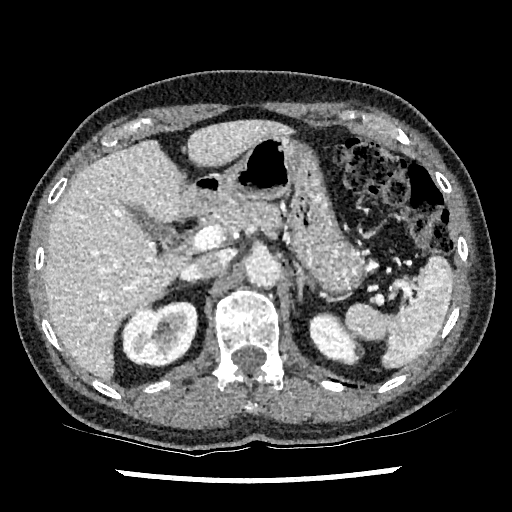
Abdomen; CT slice; 512x512
Liver = 45 140 192 379, 188 120 294 166.
Kidney = 311 317 353 361, 124 303 196 364.